CT slice; 512x512; Liver; Slice 201/432 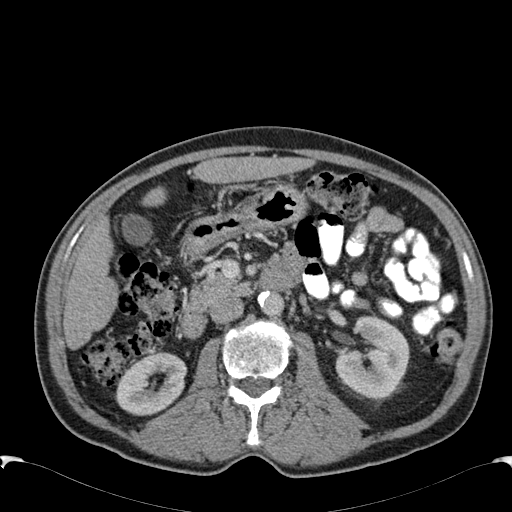

* liver: <bbox>143, 187, 165, 205</bbox>, <bbox>195, 157, 313, 182</bbox>, <bbox>64, 218, 118, 348</bbox>
* kidney: <bbox>117, 353, 185, 414</bbox>, <bbox>336, 317, 408, 398</bbox>